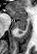

MRI. Hippocampus. 37x54.
{
  "posterior_hippocampus": [
    "16, 20, 27, 30",
    "18, 31, 22, 33"
  ],
  "anterior_hippocampus": [
    "8, 8, 26, 19"
  ]
}